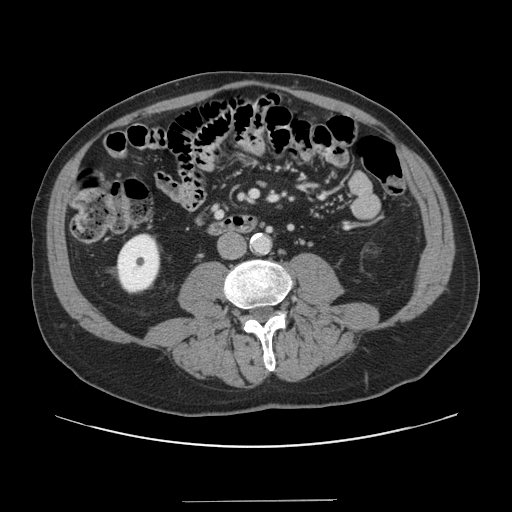 CT image
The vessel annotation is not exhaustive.
Hepatic vessel — left=253, top=192, right=254, bottom=193.